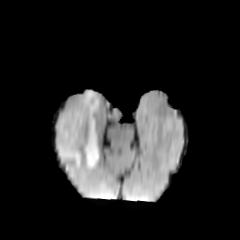
FLAIR magnetic resonance.
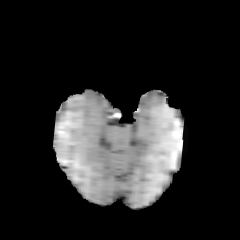
Same slice, T1-weighted MR image.
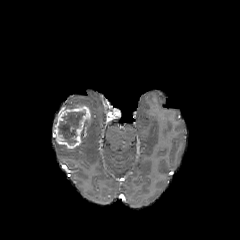
Same slice, post-contrast T1-weighted MRI.
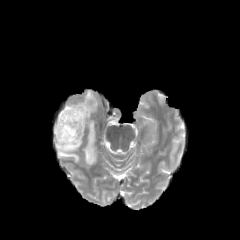
T2-weighted MRI of the same slice.
Head
Non-enhancing tumor core: bounding box <box>58,111,84,145</box>.
Enhancing tumor: bounding box <box>54,105,90,148</box>.
Edema: bounding box <box>55,90,98,167</box>.